FLAIR MR image.
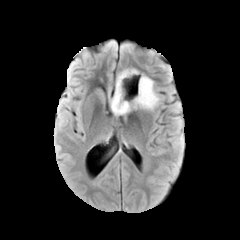
T1-weighted magnetic resonance.
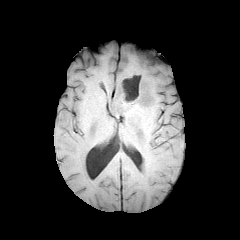
Post-contrast T1-weighted MR.
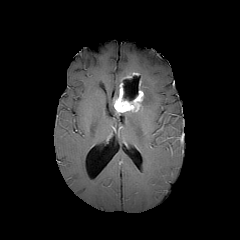
T2-weighted MRI.
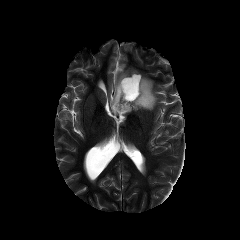
Brain
<segmentation>
  <non-enhancing_tumor_core>x1=122, y1=86, x2=138, y2=103; x1=110, y1=80, x2=126, y2=115; x1=130, y1=84, x2=149, y2=110</non-enhancing_tumor_core>
  <enhancing_tumor>x1=112, y1=80, x2=143, y2=114</enhancing_tumor>
  <edema>x1=116, y1=69, x2=137, y2=79; x1=124, y1=74, x2=160, y2=110</edema>
</segmentation>